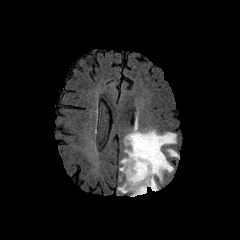
FLAIR MR.
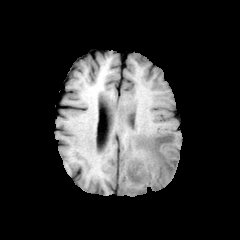
Same slice, T1-weighted MR image.
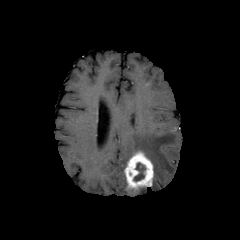
Post-contrast T1-weighted MRI of the same slice.
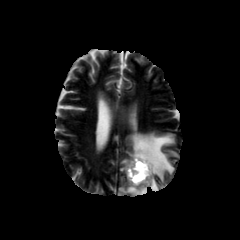
T2-weighted MRI.
Head, Image size 240x240
The enhancing tumor is bounded by (x1=123, y1=150, x2=154, y2=195). 3 edema regions are located at (x1=151, y1=179, x2=159, y2=191), (x1=118, y1=182, x2=126, y2=193), (x1=119, y1=117, x2=179, y2=184).